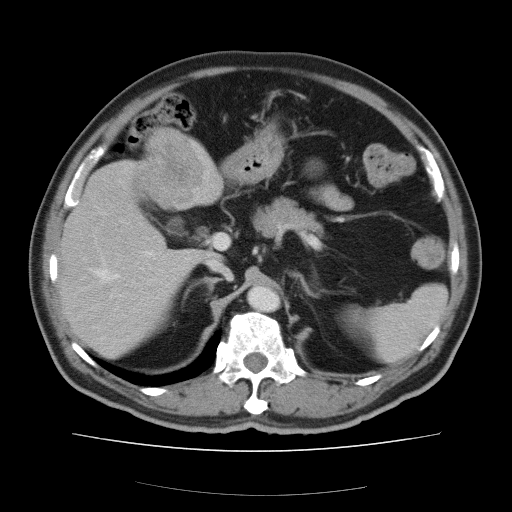

Abdomen, CT image
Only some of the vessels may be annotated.
The liver tumor lies within x1=131 y1=133 x2=201 y2=202. 5 hepatic vessel regions are bounded by x1=158 y1=268 x2=163 y2=272, x1=92 y1=269 x2=117 y2=281, x1=145 y1=278 x2=157 y2=285, x1=144 y1=251 x2=159 y2=259, x1=214 y1=234 x2=226 y2=248.